Slice 85 of 155. Field of view 240x240 mm.
FLAIR MR.
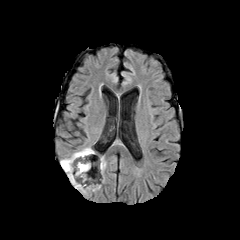
T1-weighted MRI.
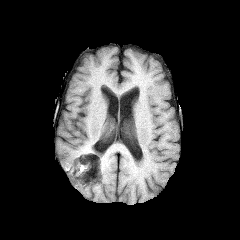
Post-contrast T1-weighted MR image.
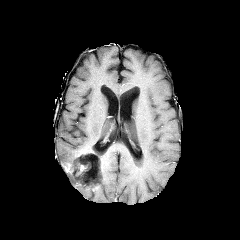
T2-weighted MRI.
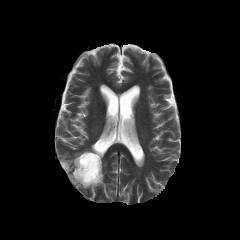
{
  "non-enhancing_tumor_core": [
    "x1=74 y1=152 x2=99 y2=182"
  ],
  "edema": [
    "x1=60 y1=150 x2=89 y2=187",
    "x1=96 y1=156 x2=105 y2=175"
  ]
}